Computed tomography; Slice 19 of 42 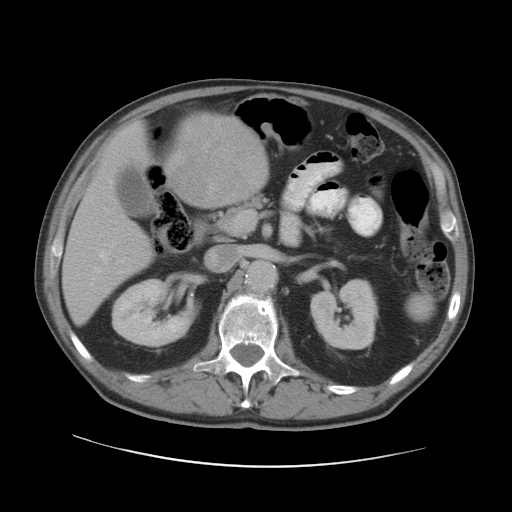 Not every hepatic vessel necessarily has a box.
The liver tumor is at [167, 116, 267, 207]. 6 hepatic vessel regions are located at [119, 271, 121, 273], [94, 267, 100, 272], [87, 235, 89, 236], [99, 249, 110, 261], [91, 277, 94, 279], [108, 178, 112, 188].